CT; Slice 18 of 45 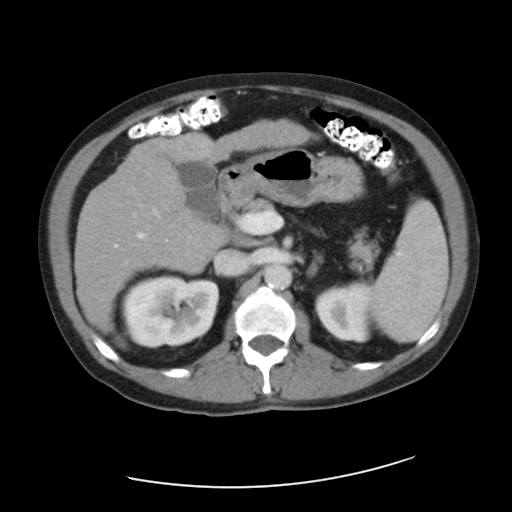 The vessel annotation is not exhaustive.
Hepatic vessel at [x1=153, y1=209, x2=157, y2=214], [x1=115, y1=245, x2=116, y2=246], [x1=137, y1=233, x2=144, y2=238], [x1=133, y1=214, x2=135, y2=216].
Liver tumor at [x1=183, y1=134, x2=207, y2=153].